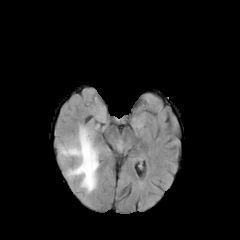
FLAIR MRI.
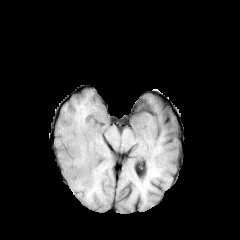
T1-weighted magnetic resonance.
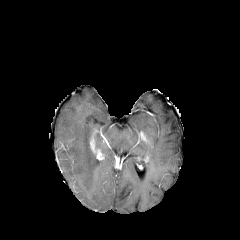
Same slice, post-contrast T1-weighted MR.
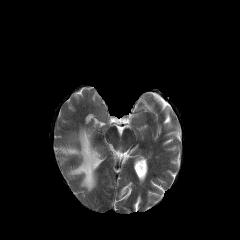
T2-weighted magnetic resonance.
Brain
The edema lies within (59,126,99,192).